Pelvis; Slice index 145; 512x512 px; CT scan slice 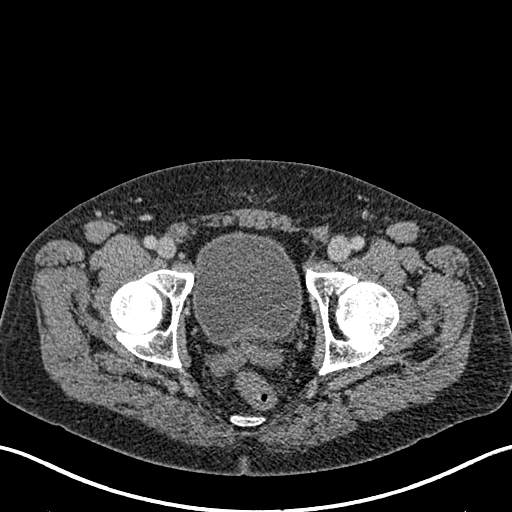 The urinary bladder lies within (192,231,302,339).